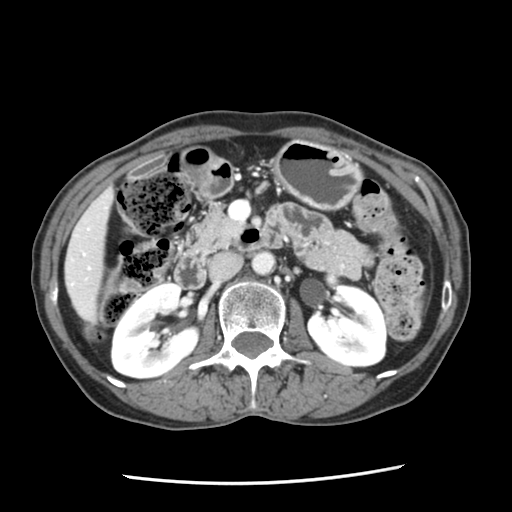 Abdomen | CT slice
Segmented structures:
- pancreas: {"x1": 195, "y1": 203, "x2": 247, "y2": 255}